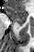 Magnetic resonance. 34x52.

anterior_hippocampus:
  - [7, 7, 26, 21]
posterior_hippocampus:
  - [14, 21, 25, 25]